CT slice | Liver | Field of view 500 mm wide, 1.50 mm slice spacing | Image size 512x512
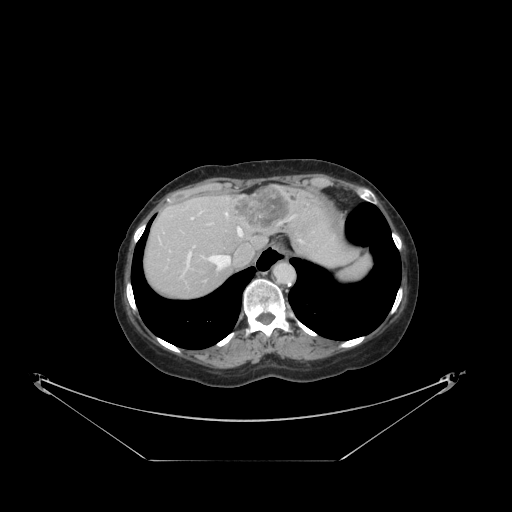
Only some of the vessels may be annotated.
hepatic_vessel:
  - <bbox>246, 244, 248, 246</bbox>
  - <bbox>186, 252, 190, 267</bbox>
  - <bbox>192, 217, 193, 218</bbox>
  - <bbox>236, 259, 238, 261</bbox>
  - <bbox>168, 250, 170, 252</bbox>
  - <bbox>208, 255, 231, 269</bbox>
  - <bbox>236, 252, 237, 254</bbox>
  - <bbox>237, 227, 242, 236</bbox>
  - <bbox>224, 211, 228, 217</bbox>
liver_tumor:
  - <bbox>231, 186, 293, 233</bbox>